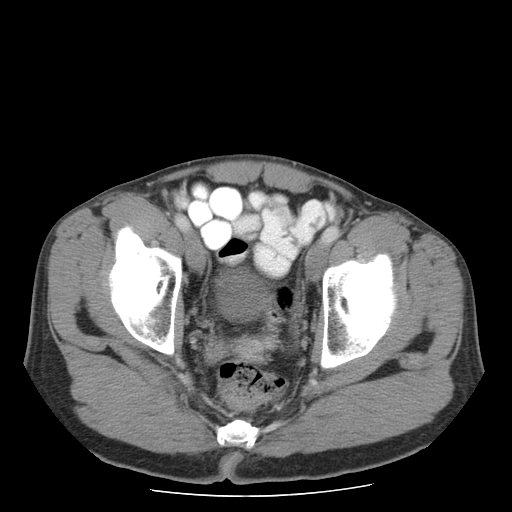 CT
Colon tumor: box(235, 338, 263, 361).